MRI. Slice index 7. Image width 34 mm.
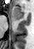
<segmentation>
  <anterior_hippocampus>[12,5,25,19]</anterior_hippocampus>
</segmentation>